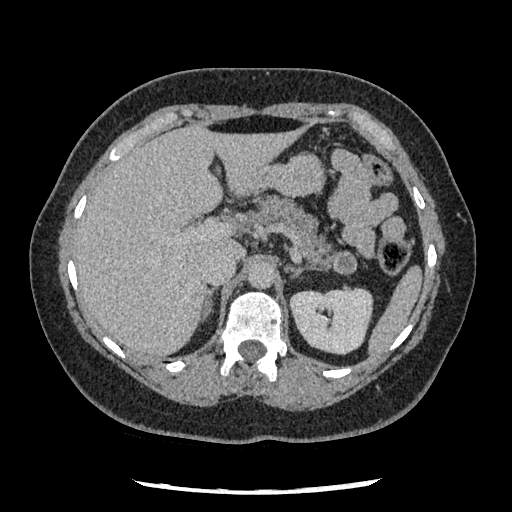
CT slice; Image size 512x512
Findings:
- pancreatic tumor: <box>333,251,358,274</box>
- pancreas: <box>256,196,341,269</box>